Slice 114/266. Field of view 341x341 mm. CT image. Abdomen. 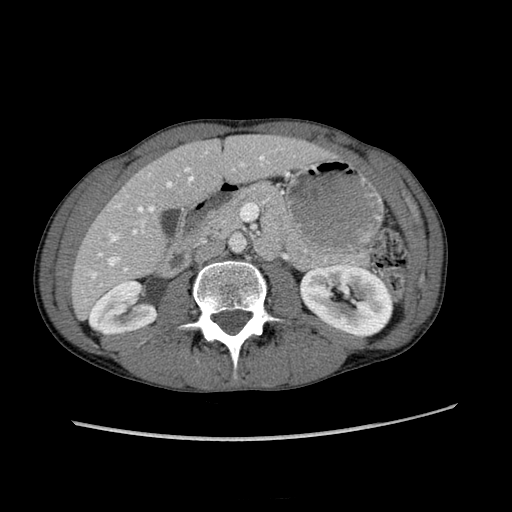
2 kidney regions appear at [300,265,391,335], [90,281,154,331]. The liver is bounded by [68,135,330,319].